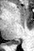

Medial temporal lobe. Image size 34x51. MRI slice.
Posterior hippocampus: bbox(6, 39, 19, 44).